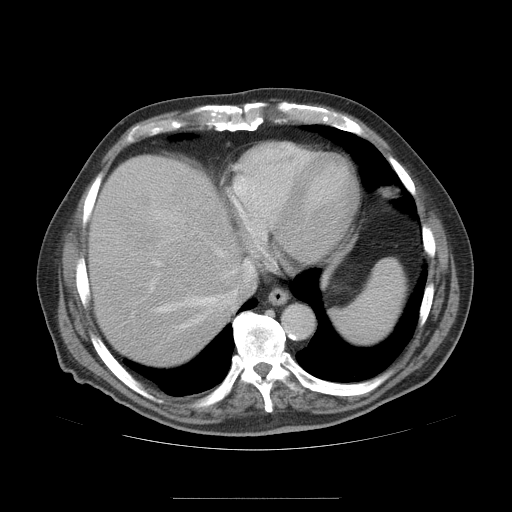 CT slice, Liver
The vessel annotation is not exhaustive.
Hepatic vessel at 220, 308, 222, 310; 185, 296, 216, 305; 173, 324, 188, 328; 159, 272, 160, 274; 153, 260, 163, 265; 248, 262, 251, 272; 224, 300, 229, 302; 223, 269, 236, 276; 157, 304, 174, 311; 231, 307, 234, 309; 216, 250, 222, 256; 150, 278, 156, 292; 195, 315, 204, 322; 234, 291, 236, 294.